CT; Field of view 472x472 mm
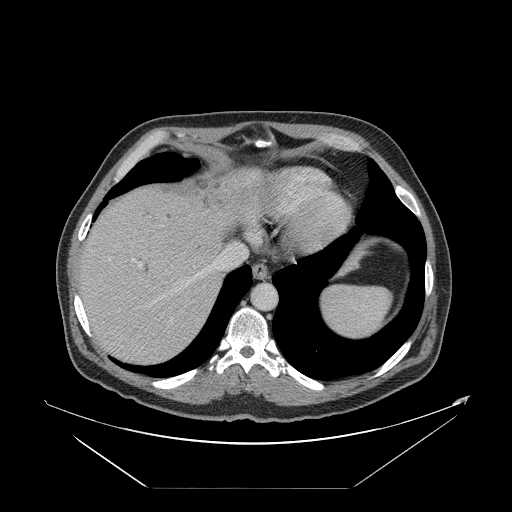
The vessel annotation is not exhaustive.
Annotated regions:
• hepatic vessel: (left=131, top=259, right=142, bottom=267), (left=251, top=233, right=255, bottom=238), (left=151, top=245, right=246, bottom=303), (left=170, top=319, right=172, bottom=321), (left=117, top=311, right=118, bottom=312)